512x512 | CT image

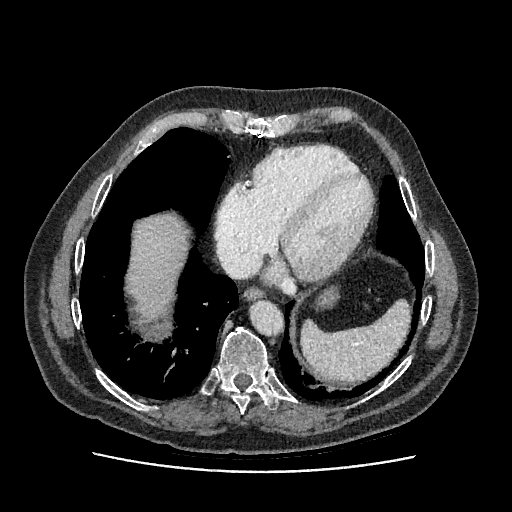
Liver = {"x1": 127, "y1": 215, "x2": 187, "y2": 318}.